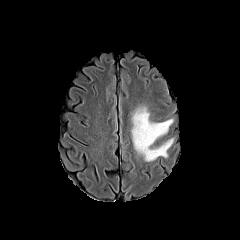
FLAIR magnetic resonance.
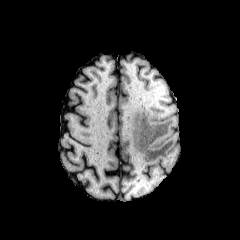
T1-weighted MR.
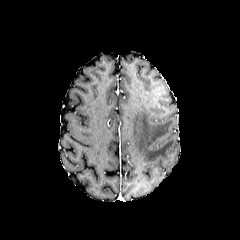
Post-contrast T1-weighted MR image of the same slice.
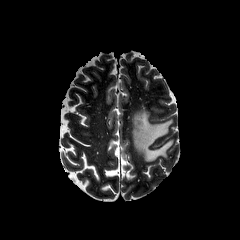
T2-weighted MR image.
Image size 240x240
<segmentation>
  <edema>(131,107,172,161)</edema>
</segmentation>